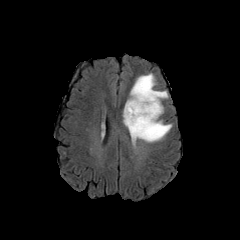
FLAIR MR.
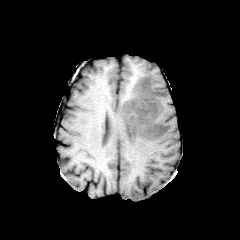
T1-weighted magnetic resonance.
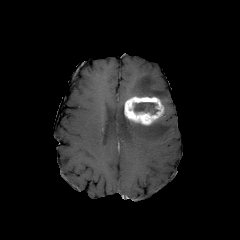
Post-contrast T1-weighted MR.
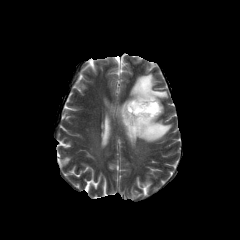
Same slice, T2-weighted MR.
240x240 px
Edema: bbox=[130, 73, 168, 99]; bbox=[122, 110, 172, 145].
Enhancing tumor: bbox=[124, 95, 164, 126].
Non-enhancing tumor core: bbox=[134, 103, 157, 113].